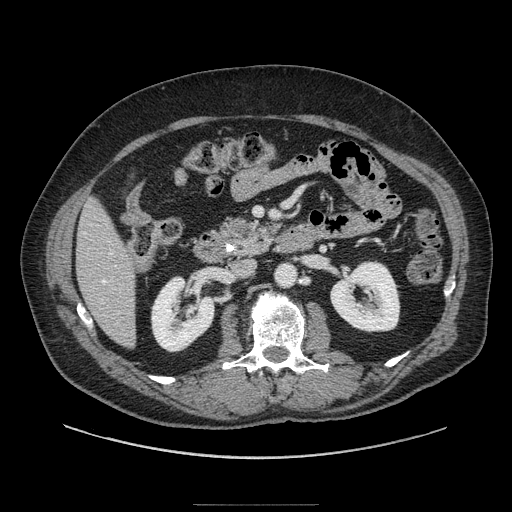 512x512. CT image. The pancreatic tumor lies within l=231, t=221, r=250, b=238. The pancreas is at l=223, t=218, r=278, b=255.